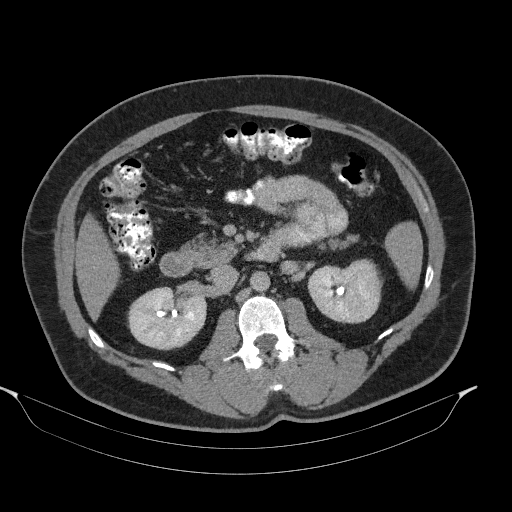
CT image
<segmentation>
  <pancreas>box=[329, 234, 358, 247]; box=[187, 233, 236, 269]</pancreas>
</segmentation>